CT scan slice

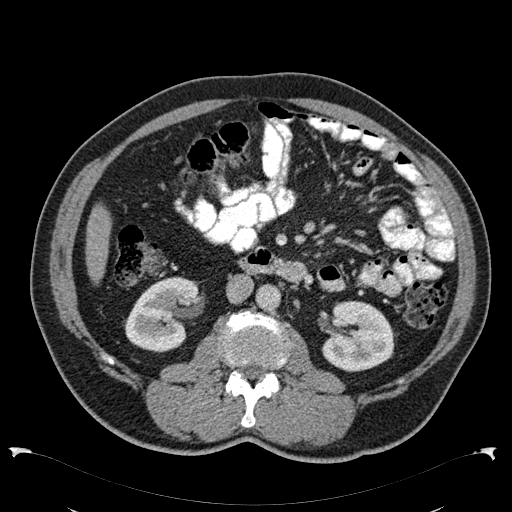
Liver: box=[87, 205, 111, 284].
Kidney: box=[322, 301, 393, 371]; box=[125, 277, 199, 351].